FLAIR MR image.
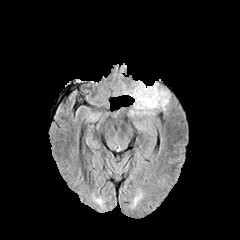
T1-weighted MR.
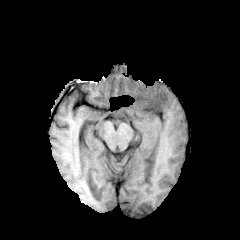
Post-contrast T1-weighted MRI.
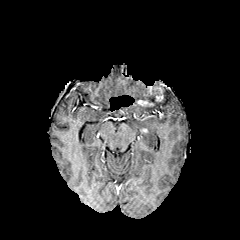
T2-weighted MR image.
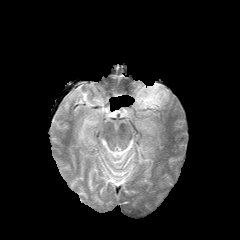
Image size 240x240 | Head
<segmentation>
  <non-enhancing_tumor_core>bbox=[141, 94, 159, 104]</non-enhancing_tumor_core>
  <edema>bbox=[134, 87, 170, 111]; bbox=[132, 84, 147, 100]</edema>
  <enhancing_tumor>bbox=[137, 98, 154, 106]; bbox=[145, 83, 163, 101]</enhancing_tumor>
</segmentation>